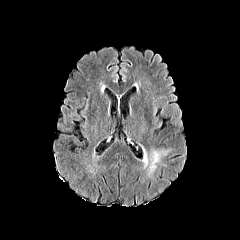
FLAIR MR image.
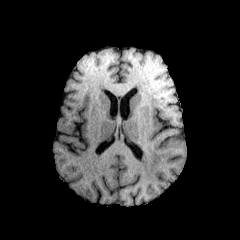
T1-weighted MR image of the same slice.
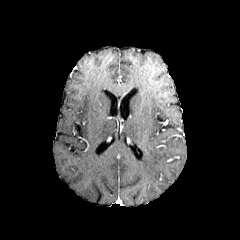
Post-contrast T1-weighted MR.
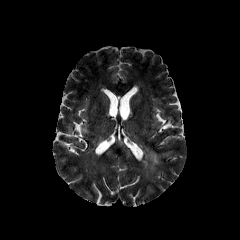
T2-weighted MR image.
<segmentation>
  <edema>box(149, 150, 160, 172)</edema>
</segmentation>